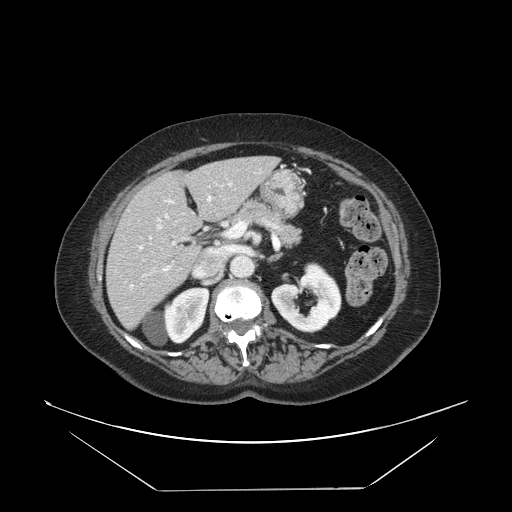 512x512 px; CT scan slice
- pancreas: <bbox>198, 198, 302, 248</bbox>